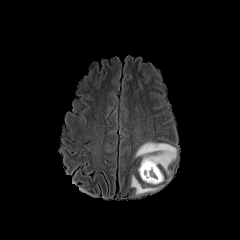
FLAIR MR.
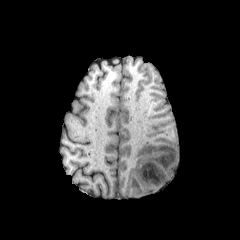
Same slice, T1-weighted magnetic resonance.
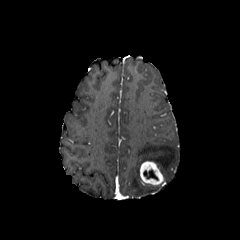
Post-contrast T1-weighted MR.
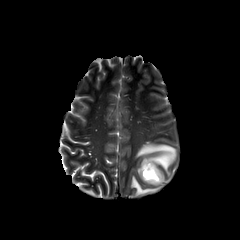
T2-weighted MR.
Head
2 edema regions are located at box=[135, 142, 176, 173]; box=[131, 175, 158, 194]. The non-enhancing tumor core is located at box=[143, 170, 156, 178]. The enhancing tumor is bounded by box=[138, 160, 163, 184].